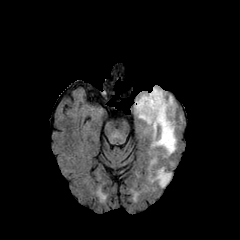
FLAIR MRI.
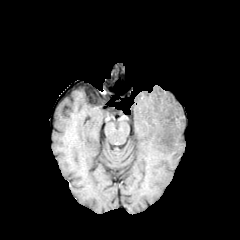
Same slice, T1-weighted magnetic resonance.
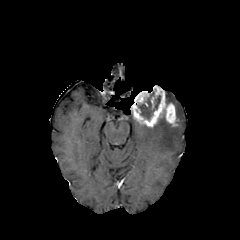
Same slice, post-contrast T1-weighted magnetic resonance.
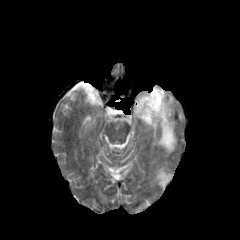
T2-weighted MRI of the same slice.
Enhancing tumor — 132,86,175,127.
Non-enhancing tumor core — 154,96,160,109; 137,97,152,119.
Edema — 151,119,177,154; 156,167,171,186.